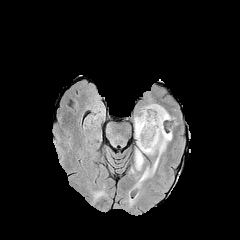
FLAIR MR.
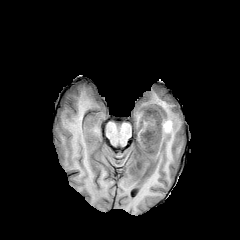
T1-weighted MR.
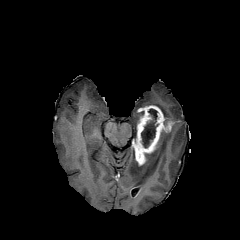
Post-contrast T1-weighted MR image.
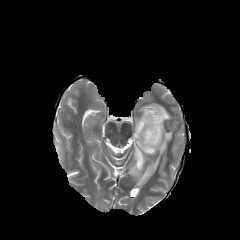
T2-weighted magnetic resonance of the same slice.
240x240.
enhancing_tumor:
  - l=132, t=106, r=166, b=165
edema:
  - l=129, t=149, r=142, b=173
  - l=134, t=129, r=172, b=188
  - l=148, t=104, r=170, b=120
  - l=134, t=117, r=139, b=136
non-enhancing_tumor_core:
  - l=141, t=108, r=159, b=148